CT slice 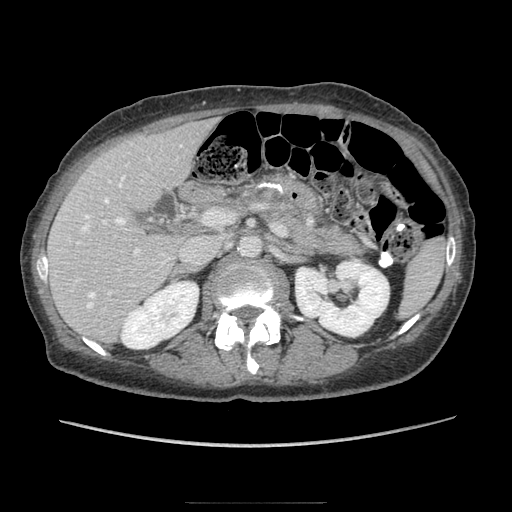 The pancreas lies within box(287, 218, 361, 255).